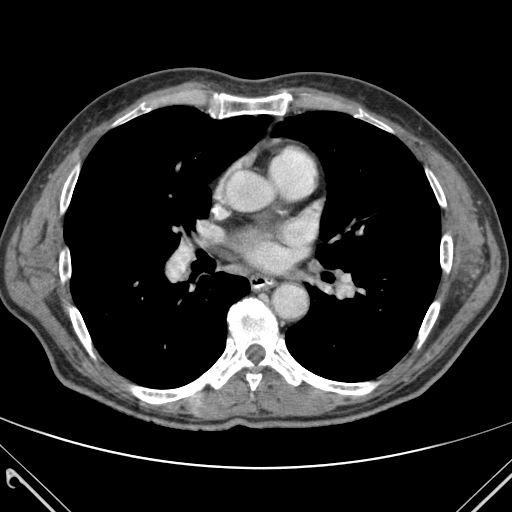 512x512; Thorax; Computed tomography
3 lung regions appear at x1=197, y1=250, x2=208, y2=260; x1=271, y1=111, x2=440, y2=381; x1=64, y1=106, x2=271, y2=388. 11 bone regions are located at x1=426, y1=170, x2=446, y2=206; x1=247, y1=373, x2=261, y2=390; x1=60, y1=167, x2=78, y2=216; x1=70, y1=308, x2=93, y2=356; x1=329, y1=102, x2=391, y2=131; x1=418, y1=302, x2=439, y2=347; x1=113, y1=103, x2=151, y2=124; x1=59, y1=247, x2=70, y2=280; x1=196, y1=90, x2=293, y2=118; x1=131, y1=298, x2=374, y2=403; x1=440, y1=235, x2=452, y2=271.